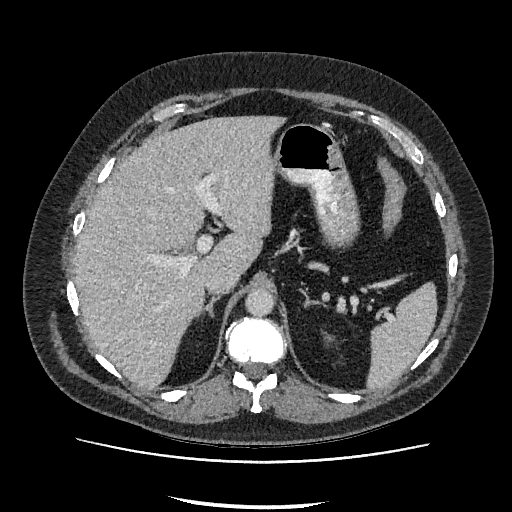 Computed tomography
Liver: bounding box x1=76 y1=116 x2=282 y2=388.